FLAIR MRI.
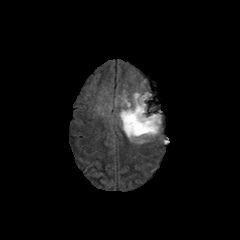
T1-weighted magnetic resonance.
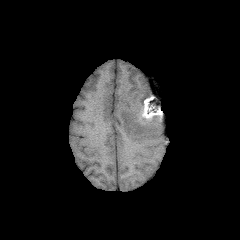
Post-contrast T1-weighted magnetic resonance.
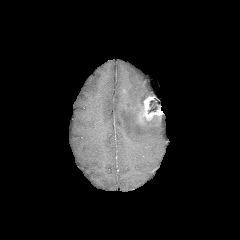
T2-weighted magnetic resonance.
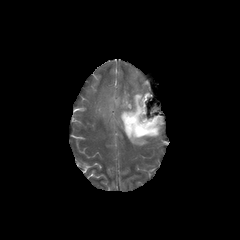
* enhancing tumor: 138 96 159 120
* non-enhancing tumor core: 125 97 160 133
* edema: 115 87 165 145, 148 98 157 109